FLAIR MR image.
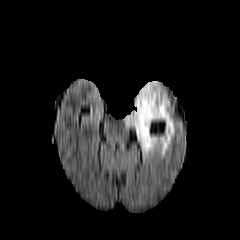
T1-weighted MR image.
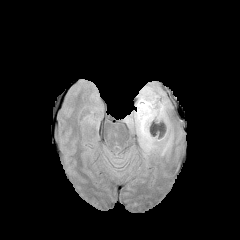
Post-contrast T1-weighted magnetic resonance.
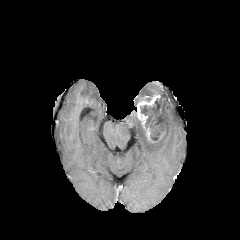
T2-weighted MR image.
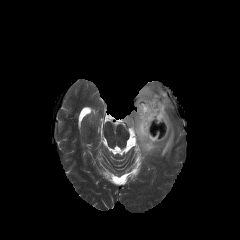
Head
edema: (left=124, top=82, right=174, bottom=156) | enhancing tumor: (left=136, top=94, right=160, bottom=139)